Head. Image size 240x240. Slice 102 of 155.
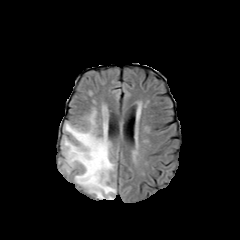
FLAIR magnetic resonance.
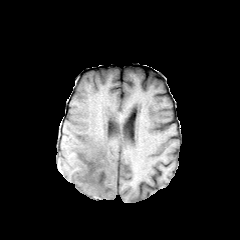
Same slice, T1-weighted MR image.
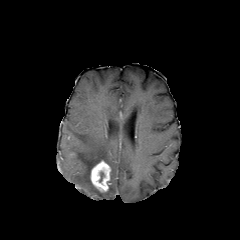
Same slice, post-contrast T1-weighted MR image.
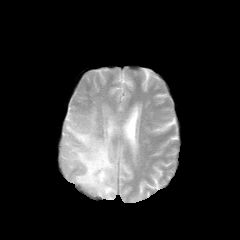
T2-weighted MRI.
The enhancing tumor appears at bbox=[90, 160, 110, 192]. The edema is located at bbox=[63, 108, 116, 199].